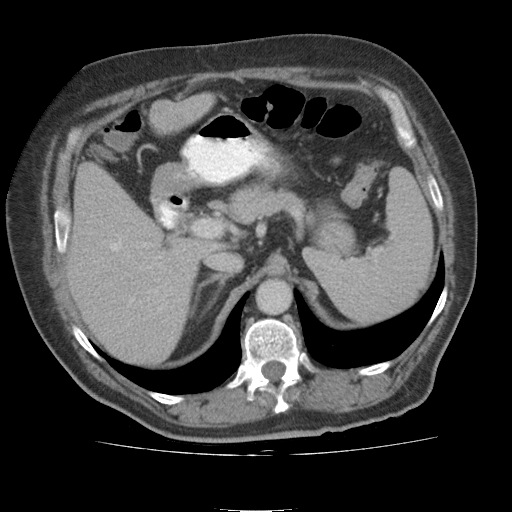
CT image

2 liver regions appear at bbox(69, 165, 194, 361); bbox(151, 99, 212, 141).